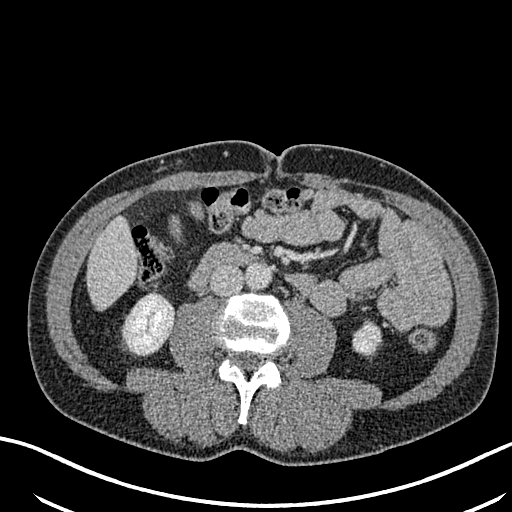

Computed tomography

Annotated regions:
• liver: [x1=87, y1=217, x2=136, y2=310]
• kidney: [x1=354, y1=325, x2=379, y2=352], [x1=124, y1=294, x2=173, y2=353]